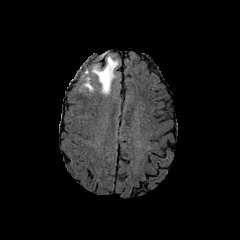
FLAIR MR image.
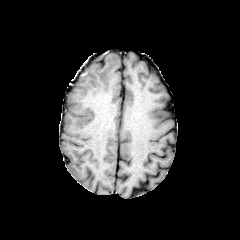
Same slice, T1-weighted magnetic resonance.
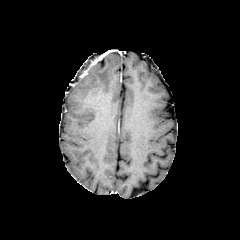
Post-contrast T1-weighted MR image of the same slice.
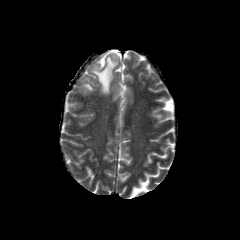
T2-weighted MRI.
{
  "edema": [
    "80,54,119,95"
  ]
}